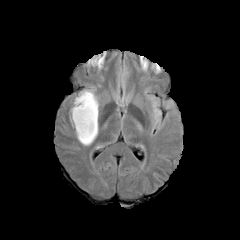
FLAIR MRI.
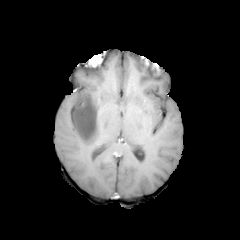
T1-weighted MR of the same slice.
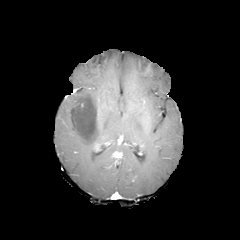
Post-contrast T1-weighted MR image of the same slice.
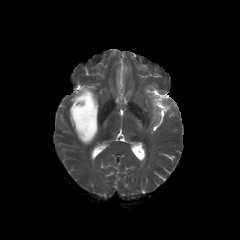
T2-weighted MR.
Brain.
3 edema regions are bounded by bbox(69, 86, 100, 147); bbox(148, 96, 167, 125); bbox(71, 96, 81, 105). The non-enhancing tumor core is bounded by bbox(70, 91, 95, 139).